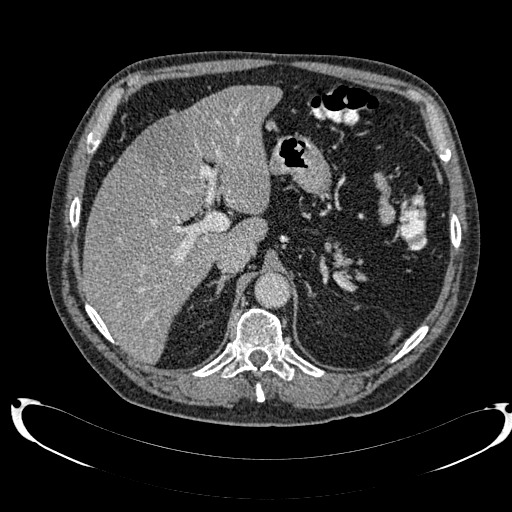
Image size 512x512 | CT image
Liver lesion = 136,118,192,174.
Liver = 81,85,282,363.